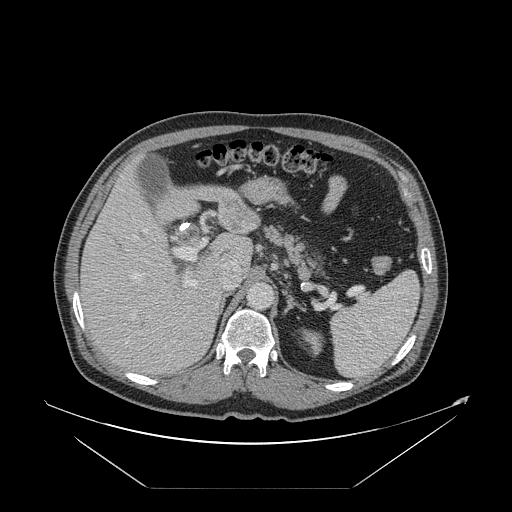 CT scan slice | Liver
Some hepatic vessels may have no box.
{
  "hepatic_vessel": [
    "region(174, 239, 206, 261)",
    "region(202, 215, 206, 230)",
    "region(133, 234, 136, 237)",
    "region(143, 230, 146, 232)",
    "region(185, 272, 197, 286)",
    "region(171, 223, 188, 239)",
    "region(210, 253, 242, 290)",
    "region(131, 274, 141, 279)",
    "region(213, 291, 216, 291)",
    "region(135, 228, 136, 231)",
    "region(207, 213, 219, 217)",
    "region(133, 311, 135, 318)",
    "region(194, 194, 215, 200)"
  ]
}